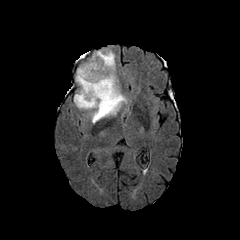
FLAIR MR.
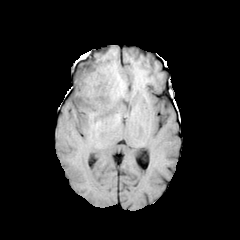
Same slice, T1-weighted MRI.
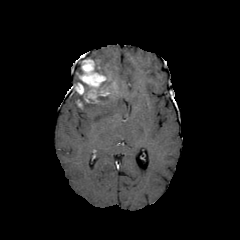
Post-contrast T1-weighted magnetic resonance.
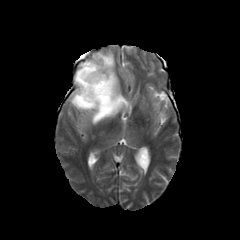
T2-weighted magnetic resonance.
Head
Edema = 73, 51, 127, 123.
Enhancing tumor = 75, 55, 117, 103.